FLAIR magnetic resonance.
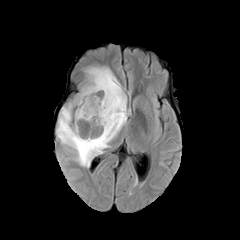
T1-weighted MRI.
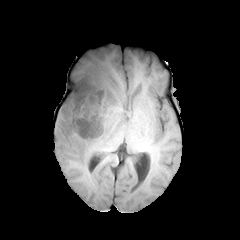
Post-contrast T1-weighted MRI.
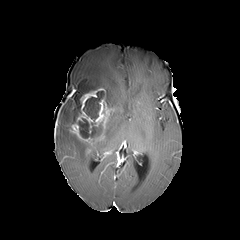
T2-weighted magnetic resonance.
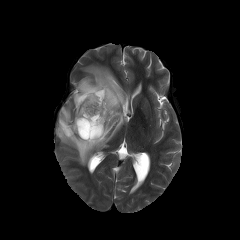
Head
{"non-enhancing_tumor_core": ["x1=76, y1=118, x2=103, y2=143", "x1=74, y1=84, x2=113, y2=119"], "edema": ["x1=56, y1=66, x2=130, y2=167"], "enhancing_tumor": ["x1=71, y1=122, x2=90, y2=141", "x1=76, y1=88, x2=109, y2=129"]}